Slice index 120 | Head | Field of view 240 mm wide, 1.00 mm slice spacing
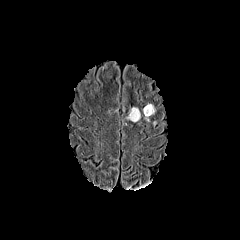
FLAIR MR image.
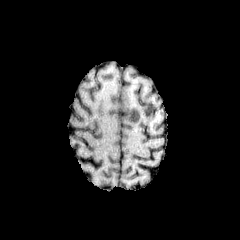
T1-weighted MR image.
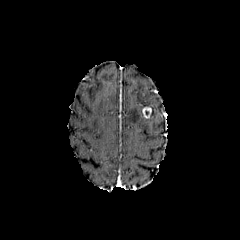
Same slice, post-contrast T1-weighted MRI.
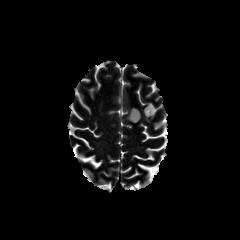
T2-weighted MRI.
Enhancing tumor = box(143, 106, 151, 117).
Edema = box(127, 107, 141, 121).